Field of view 338x338 mm. 512x512. Slice 282/391. CT slice.

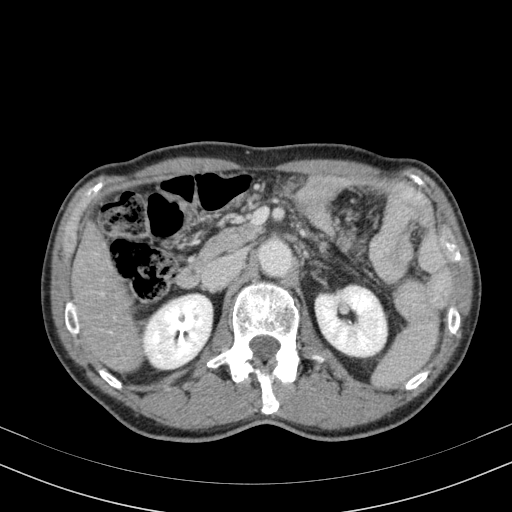

kidney: (left=144, top=295, right=211, bottom=368), (left=316, top=286, right=386, bottom=355) | liver: (left=71, top=221, right=142, bottom=371)